Brain, Slice index 61
FLAIR MR image.
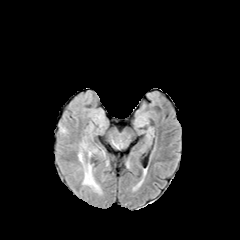
T1-weighted MRI.
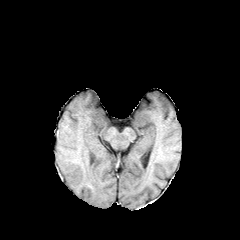
Post-contrast T1-weighted magnetic resonance.
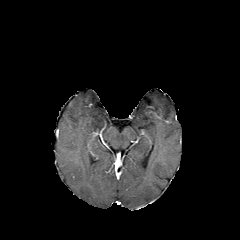
T2-weighted MRI.
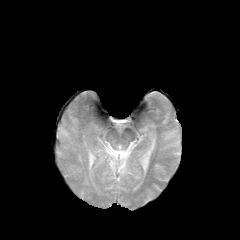
edema: x1=78, y1=153, x2=101, y2=193